FLAIR MR image.
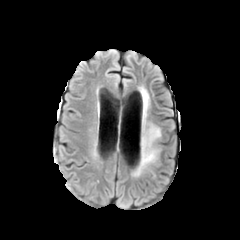
T1-weighted MR image.
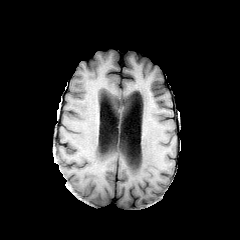
Post-contrast T1-weighted MR.
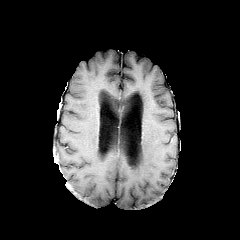
T2-weighted MRI.
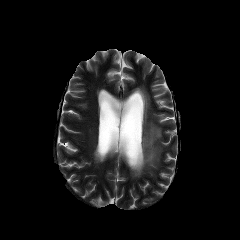
240x240 px
edema:
  - (133, 87, 161, 176)